Brain
FLAIR MR image.
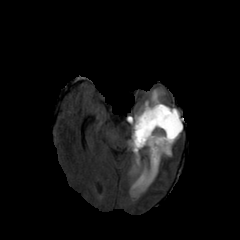
T1-weighted MR.
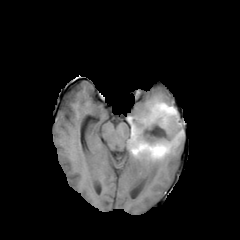
Post-contrast T1-weighted MRI.
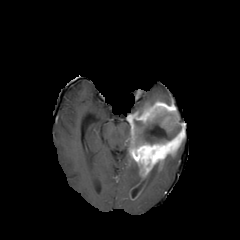
T2-weighted MRI.
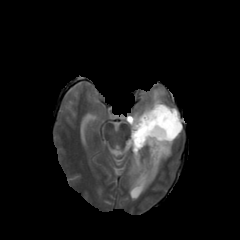
enhancing_tumor:
  - bbox(127, 100, 182, 178)
edema:
  - bbox(131, 160, 138, 175)
  - bbox(140, 167, 159, 191)
  - bbox(142, 90, 163, 108)
  - bbox(130, 173, 139, 193)
non-enhancing_tumor_core:
  - bbox(134, 115, 181, 144)
  - bbox(133, 173, 149, 194)
  - bbox(179, 118, 184, 139)